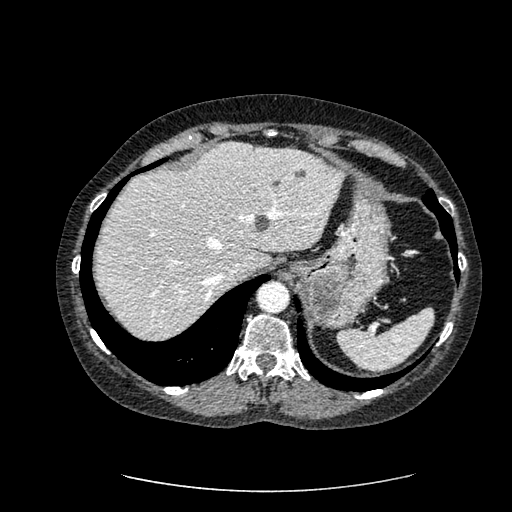

CT slice | Liver

liver:
  - 94:143:340:338
hepatic_lesion:
  - 254:215:268:231
  - 295:169:305:177
  - 272:179:280:187